Head. Slice 94 of 155.
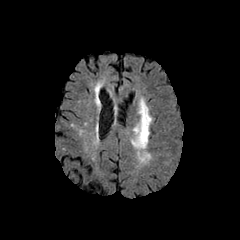
FLAIR MR image.
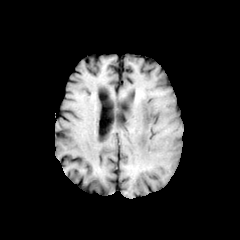
T1-weighted magnetic resonance.
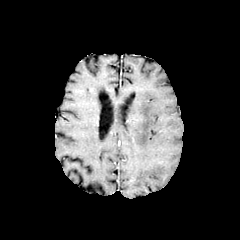
Same slice, post-contrast T1-weighted MR image.
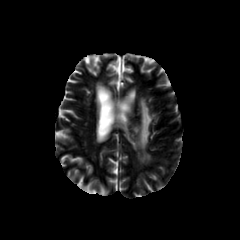
Same slice, T2-weighted MR image.
edema:
  - x1=125, y1=98, x2=154, y2=162